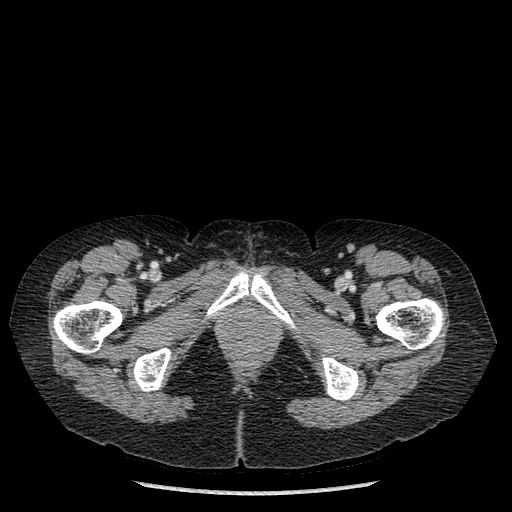 CT slice
5 bone regions are bounded by (376,298,444,349), (321,356,359,400), (132,348,171,391), (53,300,122,353), (205,269,297,330).